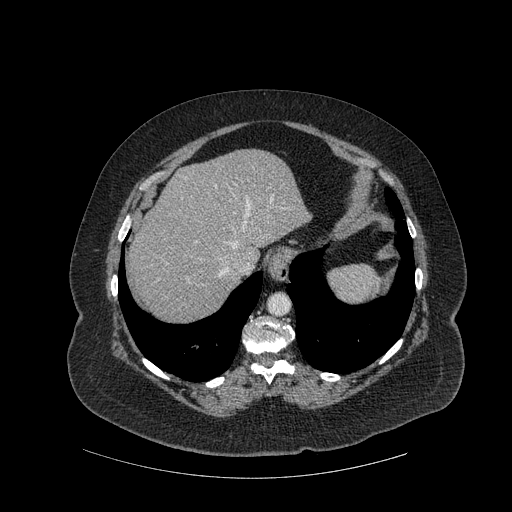 512x512, Computed tomography
Annotated regions:
• bone: 415 269 422 288, 243 319 294 353, 206 377 224 387, 320 373 339 381, 251 360 294 383, 143 359 168 379, 111 275 117 295, 407 219 415 237, 380 339 402 363
• liver: 130 150 306 323
• lung: 287 188 414 373, 118 255 261 381